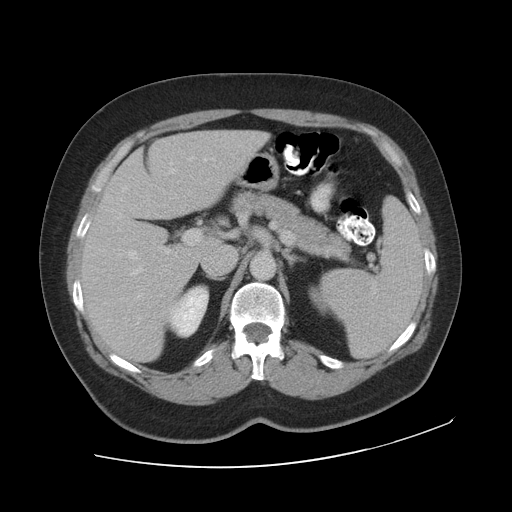

Image size 512x512; CT scan slice; Abdomen
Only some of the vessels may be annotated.
Hepatic vessel — (left=122, top=187, right=126, bottom=191), (left=131, top=266, right=142, bottom=274), (left=128, top=250, right=137, bottom=258), (left=188, top=156, right=193, bottom=160), (left=159, top=247, right=169, bottom=253), (left=147, top=212, right=148, bottom=216), (left=139, top=293, right=142, bottom=296), (left=175, top=252, right=176, bottom=256), (left=169, top=162, right=175, bottom=172), (left=204, top=158, right=207, bottom=161), (left=185, top=231, right=199, bottom=243), (left=117, top=213, right=122, bottom=219), (left=211, top=158, right=214, bottom=159).